Abdomen; Computed tomography; Slice index 260
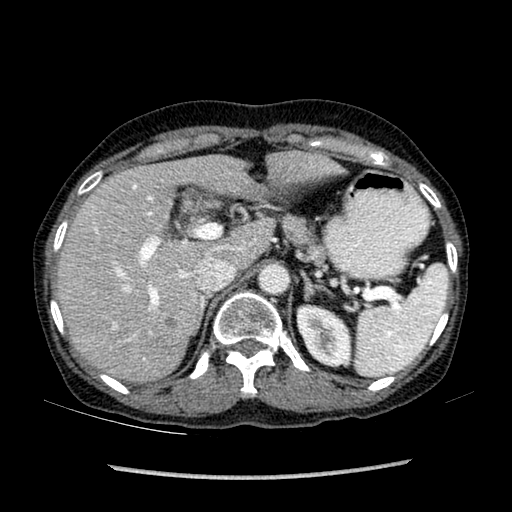 focal_liver_lesion:
  - {"x1": 166, "y1": 317, "x2": 181, "y2": 329}
kidney:
  - {"x1": 298, "y1": 307, "x2": 349, "y2": 364}
liver:
  - {"x1": 268, "y1": 152, "x2": 334, "y2": 182}
  - {"x1": 58, "y1": 156, "x2": 272, "y2": 381}